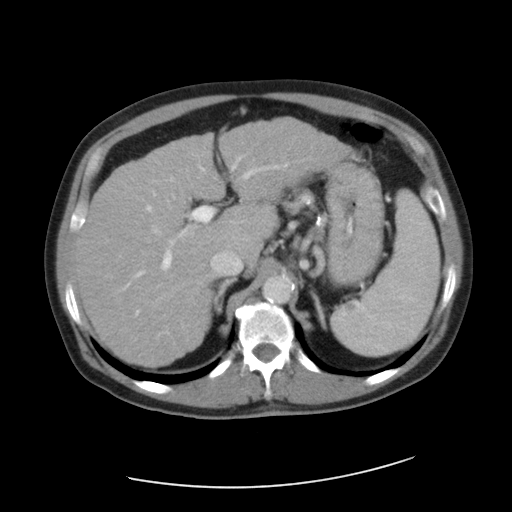

CT slice, Abdomen, 512x512
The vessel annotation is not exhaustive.
{"hepatic_vessel": ["bbox=[168, 239, 174, 244]", "bbox=[135, 271, 143, 276]", "bbox=[153, 192, 154, 194]", "bbox=[123, 283, 129, 288]", "bbox=[198, 165, 204, 170]", "bbox=[136, 310, 139, 314]", "bbox=[152, 226, 160, 233]", "bbox=[162, 249, 171, 269]", "bbox=[178, 236, 180, 237]", "bbox=[247, 163, 287, 174]", "bbox=[233, 156, 241, 167]", "bbox=[193, 207, 212, 220]", "bbox=[146, 206, 151, 210]"]}